FLAIR MR.
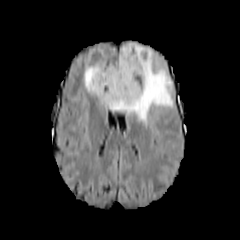
T1-weighted MR.
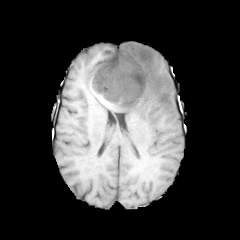
Post-contrast T1-weighted MRI.
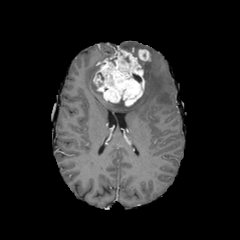
T2-weighted MR.
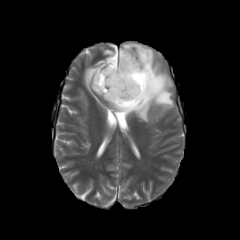
Head
Edema: bounding box box(84, 43, 173, 124).
Enhancing tumor: bounding box box(93, 49, 144, 106); box(137, 49, 151, 61).